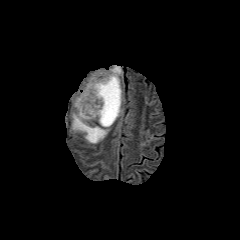
FLAIR MRI.
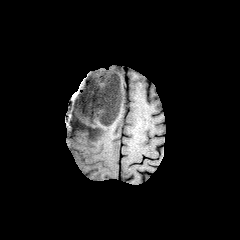
T1-weighted magnetic resonance.
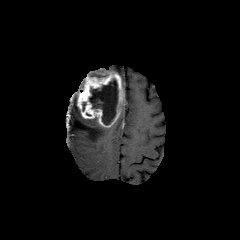
Post-contrast T1-weighted magnetic resonance of the same slice.
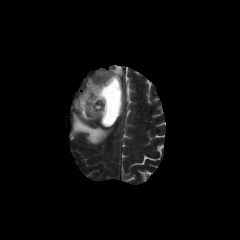
T2-weighted magnetic resonance.
Image size 240x240
Findings:
* edema: (110, 65, 123, 76), (70, 97, 109, 144)
* enhancing tumor: (76, 70, 124, 127)
* non-enhancing tumor core: (90, 80, 117, 124)